Slice index 36, 240x240, Brain
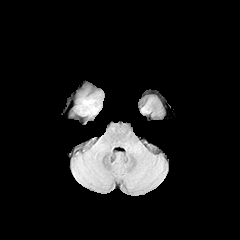
FLAIR magnetic resonance.
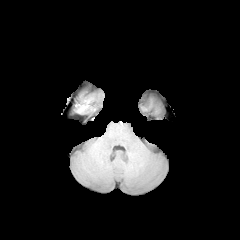
Same slice, T1-weighted magnetic resonance.
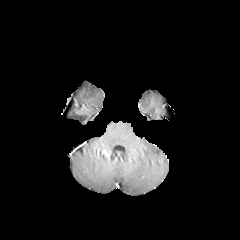
Post-contrast T1-weighted MR of the same slice.
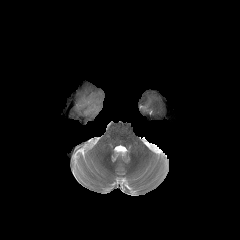
T2-weighted MR.
Edema: bounding box (left=77, top=97, right=100, bottom=116).